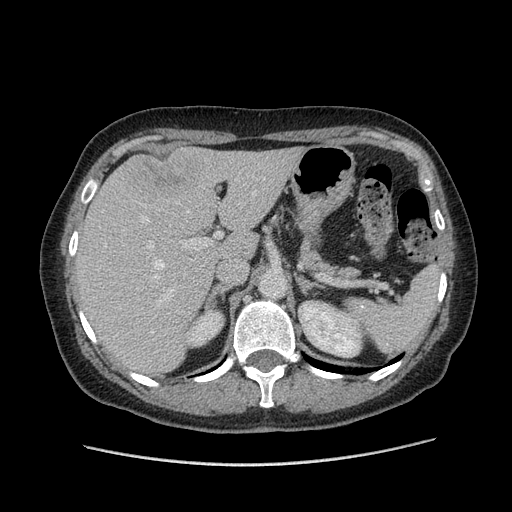 Computed tomography. Liver. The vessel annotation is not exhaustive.
Annotated regions:
* liver tumor: x1=132 y1=148 x2=198 y2=187
* hepatic vessel: x1=157 y1=289 x2=171 y2=303, x1=137 y1=259 x2=165 y2=289, x1=147 y1=241 x2=152 y2=248, x1=142 y1=218 x2=147 y2=222, x1=209 y1=223 x2=210 y2=225, x1=183 y1=232 x2=222 y2=244